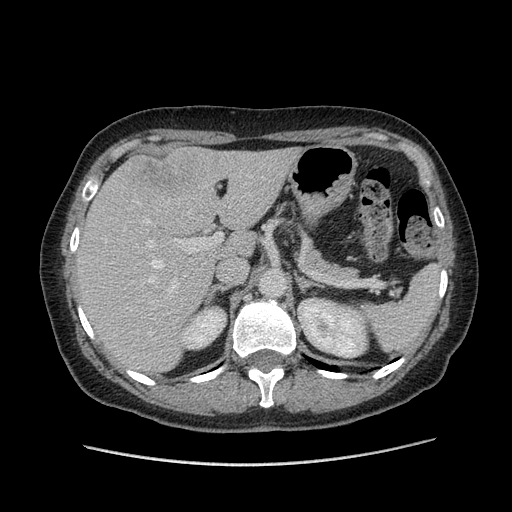

CT
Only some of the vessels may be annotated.
hepatic_vessel:
  - 146,240,154,248
  - 155,260,163,270
  - 175,233,223,253
  - 138,274,158,287
  - 170,281,177,290
  - 145,220,149,224
  - 190,259,191,261
  - 211,225,213,226
liver_tumor:
  - 132,148,214,196